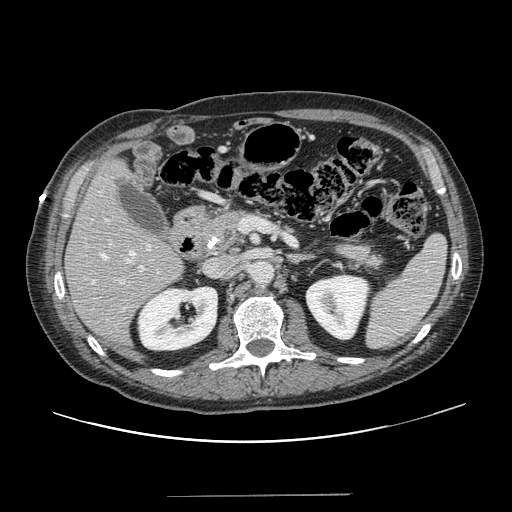 CT image | 512x512 px

Segmented structures:
- pancreas: (193,207,389,279)
- pancreatic tumor: (204,220,227,238)